FLAIR MRI.
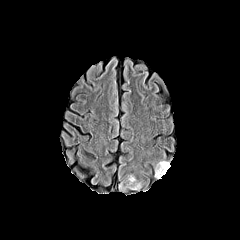
T1-weighted MR image.
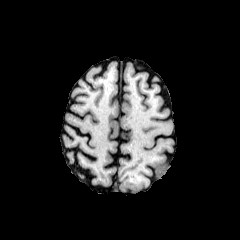
Post-contrast T1-weighted MR.
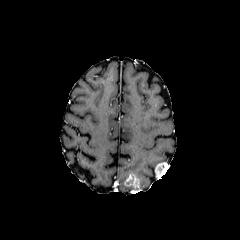
T2-weighted MRI.
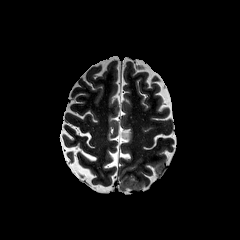
Image size 240x240
Edema = (left=118, top=175, right=142, bottom=192), (left=151, top=160, right=169, bottom=169).
Enhancing tumor = (left=154, top=162, right=170, bottom=178), (left=124, top=173, right=139, bottom=188).